FLAIR MR.
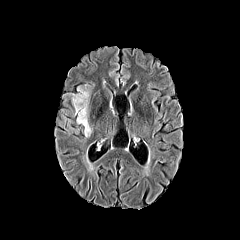
T1-weighted MRI.
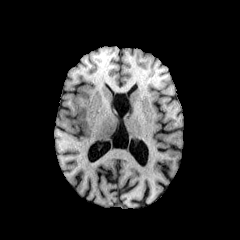
Post-contrast T1-weighted MR.
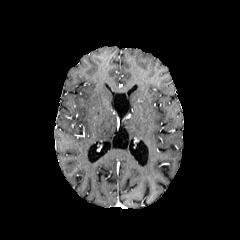
T2-weighted MRI.
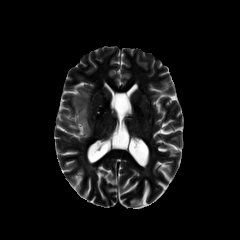
The edema is at box=[64, 84, 92, 137].